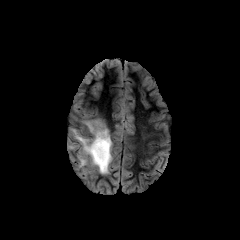
FLAIR MR image.
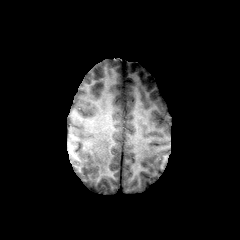
T1-weighted magnetic resonance of the same slice.
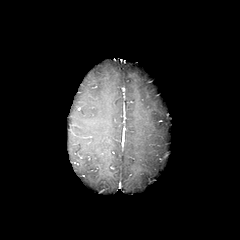
Same slice, post-contrast T1-weighted MR.
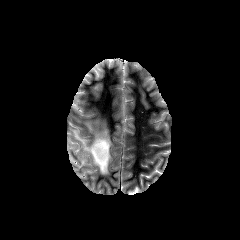
T2-weighted magnetic resonance.
240x240 px, Brain
Findings:
• edema: [71, 129, 112, 174]